CT image.

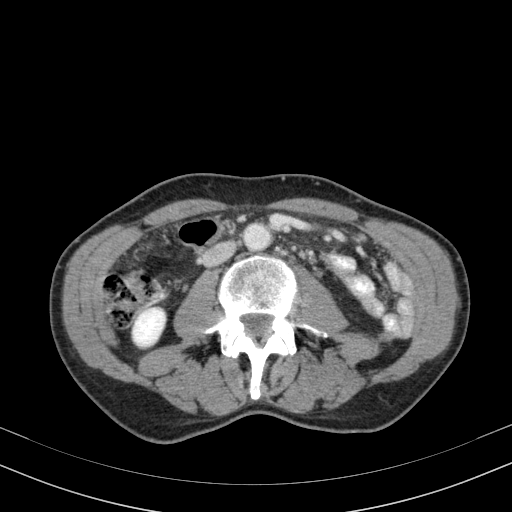
The kidney appears at left=133, top=308, right=164, bottom=345.